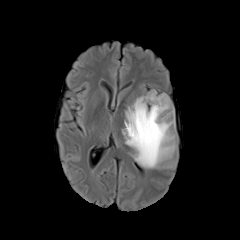
FLAIR MR.
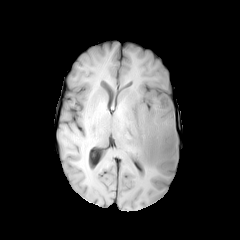
Same slice, T1-weighted magnetic resonance.
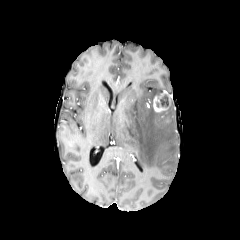
Post-contrast T1-weighted MRI.
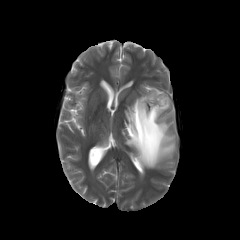
T2-weighted MR image.
Brain
<segmentation>
  <edema>121 88 178 170</edema>
  <enhancing_tumor>153 97 165 111</enhancing_tumor>
  <non-enhancing_tumor_core>154 92 171 111</non-enhancing_tumor_core>
</segmentation>